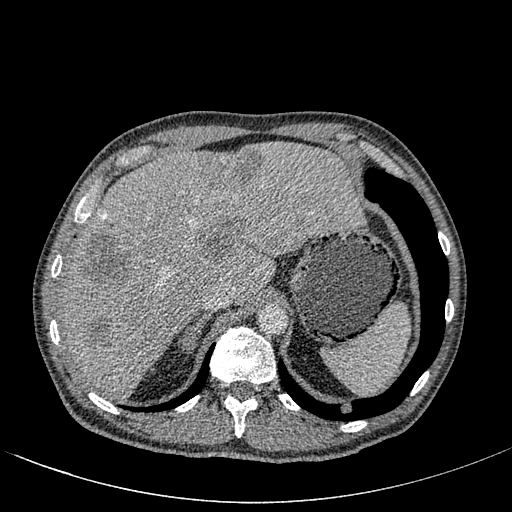

512x512 px. CT scan slice.

The liver appears at box=[61, 141, 363, 399]. 4 focal liver lesion regions are bounded by box=[202, 218, 245, 263]; box=[83, 231, 133, 287]; box=[204, 150, 264, 188]; box=[87, 316, 111, 345].